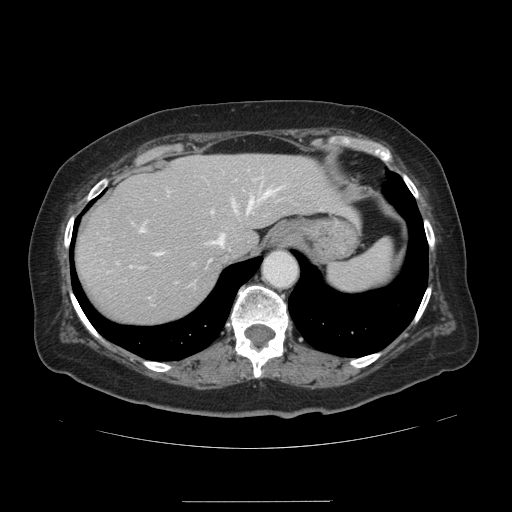

CT image
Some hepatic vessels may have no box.
hepatic vessel: bbox=[155, 252, 161, 254]; bbox=[231, 200, 236, 209]; bbox=[261, 188, 278, 198]; bbox=[138, 228, 144, 231]; bbox=[129, 265, 131, 267]; bbox=[211, 210, 212, 212]; bbox=[139, 266, 141, 267]; bbox=[148, 296, 149, 297]; bbox=[212, 235, 223, 244]; bbox=[167, 190, 167, 193]; bbox=[247, 198, 253, 212]